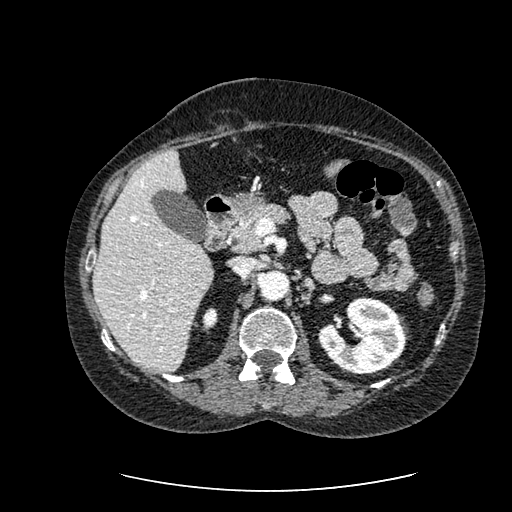
Abdomen | CT slice | 512x512
kidney: [x1=203, y1=309, x2=216, y2=327], [x1=319, y1=298, x2=405, y2=373] | liver: [x1=94, y1=151, x2=212, y2=371]